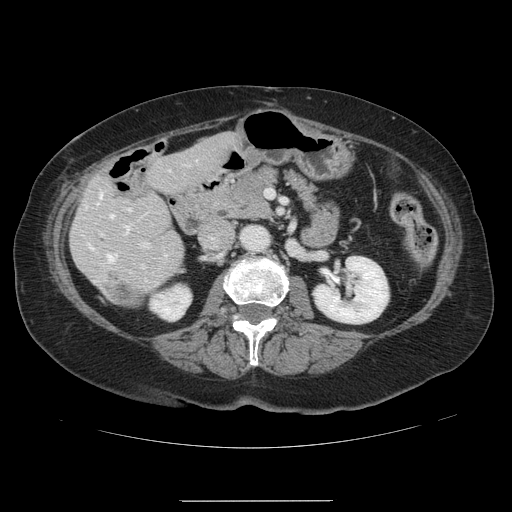 CT image, Liver, Image size 512x512
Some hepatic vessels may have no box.
9 hepatic vessel regions appear at <bbox>99, 192, 101, 198</bbox>, <bbox>100, 232, 102, 234</bbox>, <bbox>142, 243, 148, 246</bbox>, <bbox>89, 246, 93, 249</bbox>, <bbox>107, 254, 116, 261</bbox>, <bbox>110, 214, 112, 216</bbox>, <bbox>123, 225, 129, 233</bbox>, <bbox>97, 200, 99, 203</bbox>, <bbox>127, 207, 130, 210</bbox>. The liver tumor appears at <bbox>116, 286, 140, 304</bbox>.